240x240 px.
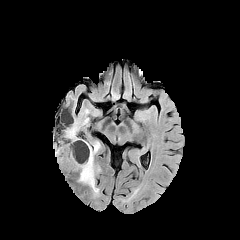
FLAIR MRI.
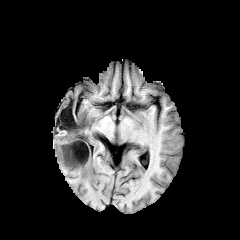
T1-weighted MR.
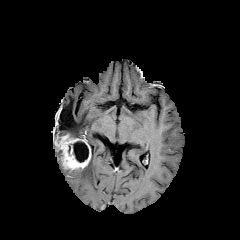
Post-contrast T1-weighted MR image of the same slice.
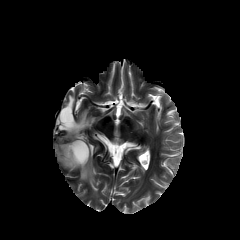
Same slice, T2-weighted magnetic resonance.
• non-enhancing tumor core: (left=69, top=140, right=89, bottom=163), (left=54, top=134, right=64, bottom=145), (left=68, top=122, right=84, bottom=132)
• edema: (left=75, top=141, right=100, bottom=194), (left=56, top=95, right=90, bottom=137)
• enhancing tumor: (left=55, top=134, right=91, bottom=169)